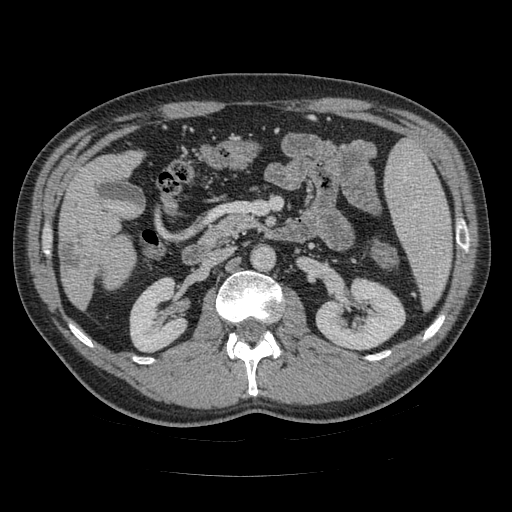
CT
The pancreas is at rect(201, 214, 254, 246).